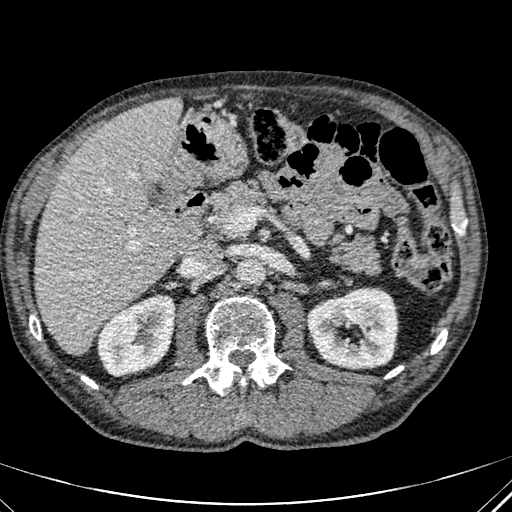 CT scan slice | Image size 512x512
Segmented structures:
* kidney: <bbox>308, 289, 396, 367</bbox>, <bbox>99, 296, 174, 375</bbox>
* liver: <bbox>34, 97, 201, 355</bbox>